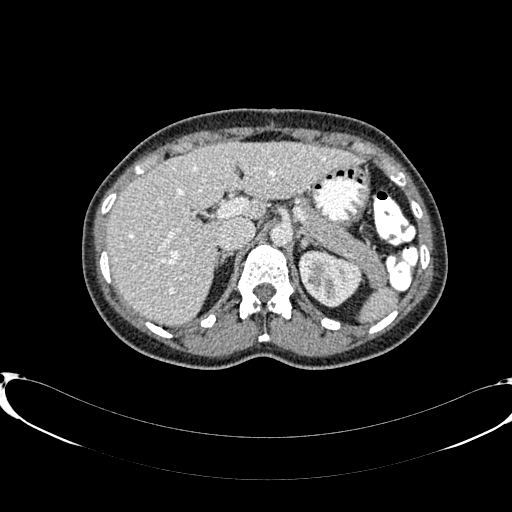
CT | Liver | Image size 512x512
Kidney = {"x1": 300, "y1": 252, "x2": 359, "y2": 305}.
Liver = {"x1": 105, "y1": 142, "x2": 366, "y2": 324}.